CT scan slice 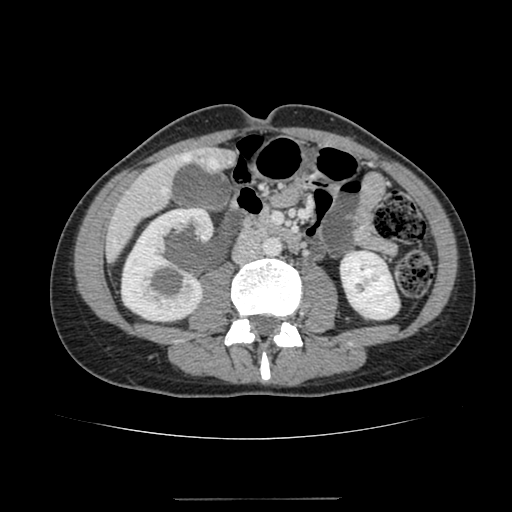 Liver — box(105, 147, 235, 261).
Kidney — box(122, 209, 212, 320); box(340, 251, 398, 318).